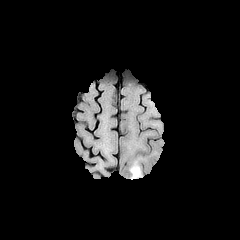
FLAIR MR image.
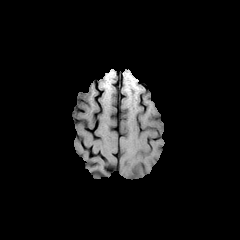
T1-weighted MR.
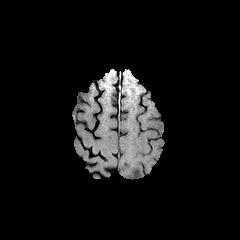
Post-contrast T1-weighted magnetic resonance.
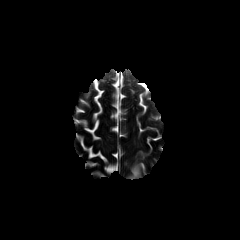
Same slice, T2-weighted MR image.
Brain.
Edema = (131, 165, 140, 179).